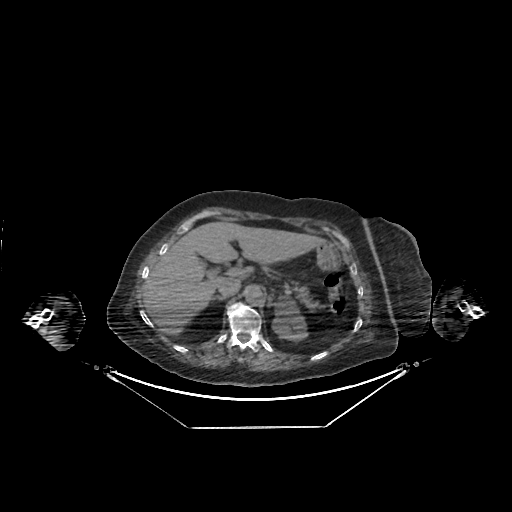
CT scan slice, Image size 512x512
The kidney lies within (272, 298, 308, 341). The liver is located at (142, 220, 324, 338).